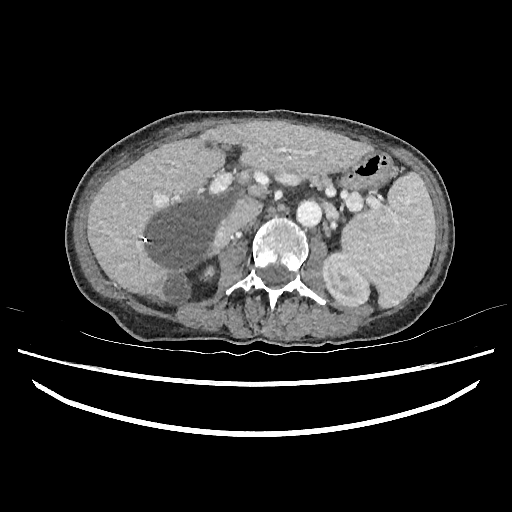

Abdomen; Computed tomography; 512x512 px
Kidney = 322 253 369 306.
Liver lesion = 145 193 230 303.
Liver = 87 122 371 302.